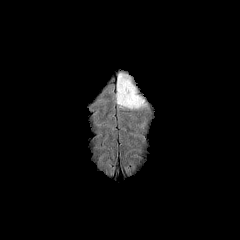
FLAIR MR.
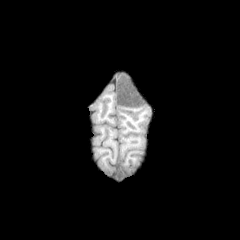
Same slice, T1-weighted magnetic resonance.
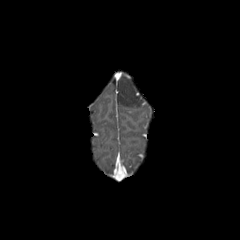
Same slice, post-contrast T1-weighted MRI.
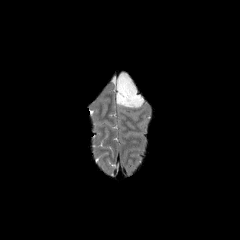
T2-weighted MRI.
Head
{"edema": ["bbox(117, 77, 143, 108)"]}